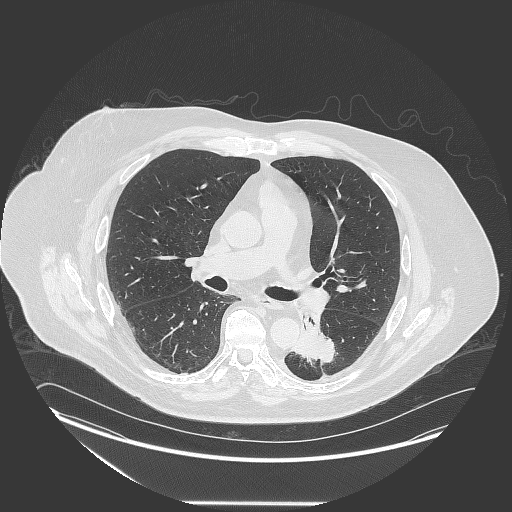

Lung, 512x512 px, CT slice
lung_tumor:
  - box(286, 309, 340, 371)